35x56 px. Slice 15 of 28. MR.
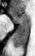 <segmentation>
  <posterior_hippocampus>rect(13, 24, 29, 47)</posterior_hippocampus>
  <anterior_hippocampus>rect(10, 12, 29, 23)</anterior_hippocampus>
</segmentation>